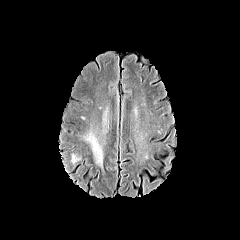
FLAIR magnetic resonance.
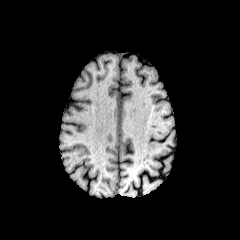
T1-weighted magnetic resonance.
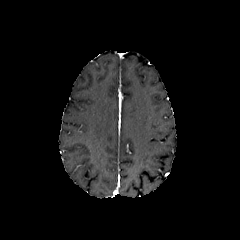
Post-contrast T1-weighted MRI of the same slice.
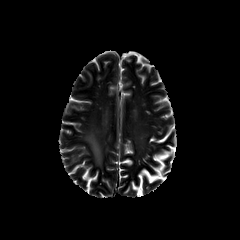
T2-weighted MR image.
Brain
Edema — [84, 132, 102, 165], [71, 154, 80, 163].